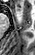

MR. Image size 35x55. Medial temporal lobe. The anterior hippocampus is bounded by rect(17, 9, 20, 10).